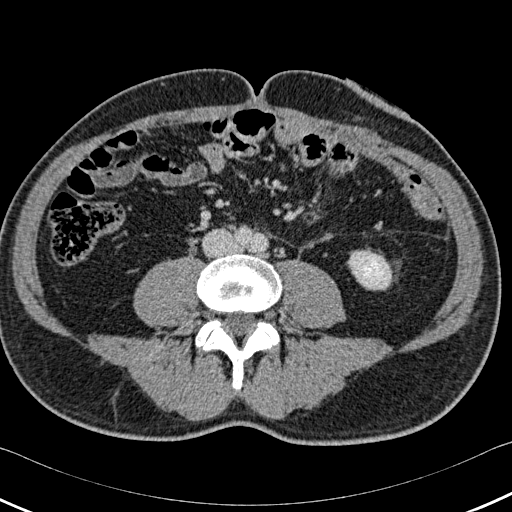 Abdomen; CT scan slice
Kidney = 349 251 391 289.
Bone = 195 320 279 389, 197 254 281 312.